CT | Abdomen

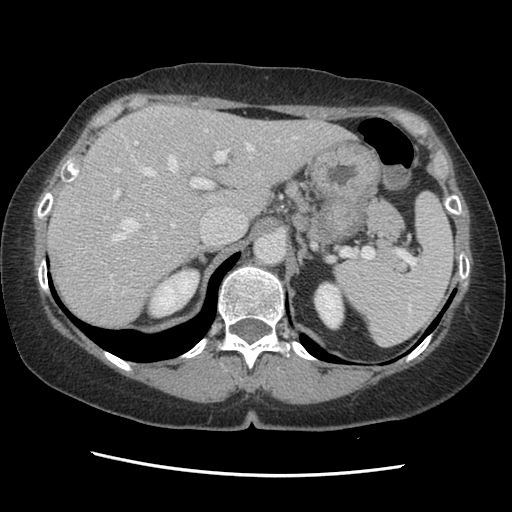
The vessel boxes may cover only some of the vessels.
The top 15 hepatic vessel regions (of 18) are bounded by 275, 140, 279, 142; 153, 235, 155, 239; 146, 213, 148, 216; 76, 205, 79, 211; 134, 141, 137, 143; 171, 222, 174, 226; 245, 143, 253, 150; 191, 177, 212, 187; 291, 136, 296, 138; 143, 167, 154, 174; 168, 156, 177, 171; 214, 149, 227, 162; 112, 219, 138, 240; 114, 168, 119, 171; 113, 189, 120, 198.